512x512. Computed tomography. Slice 83 of 696.
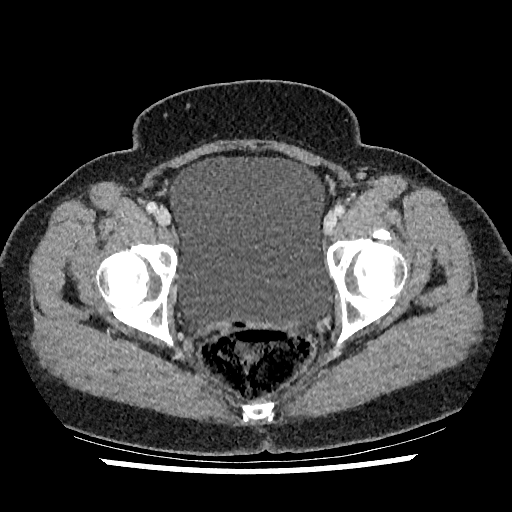

The urinary bladder is located at [x1=169, y1=156, x2=333, y2=333].